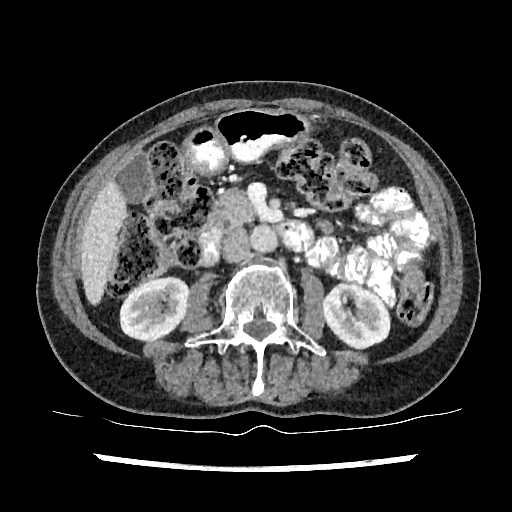

Computed tomography
Liver: bounding box (81,181,126,303).
Kidney: bounding box (323,285,389,347), (121,278,187,341).